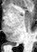 MR image; 37x52 px

posterior hippocampus: l=12, t=43, r=15, b=45